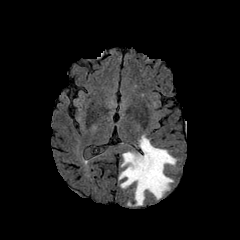
FLAIR MR.
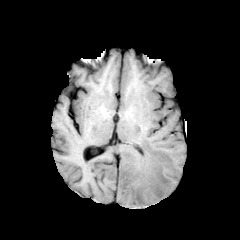
T1-weighted MR.
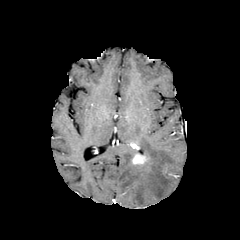
Post-contrast T1-weighted MR of the same slice.
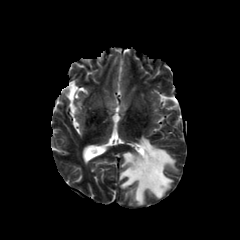
T2-weighted MR image of the same slice.
The enhancing tumor is bounded by [130,151,151,166]. The edema is located at [119,135,176,205].